CT. Abdomen. Image size 512x512. Slice index 351.
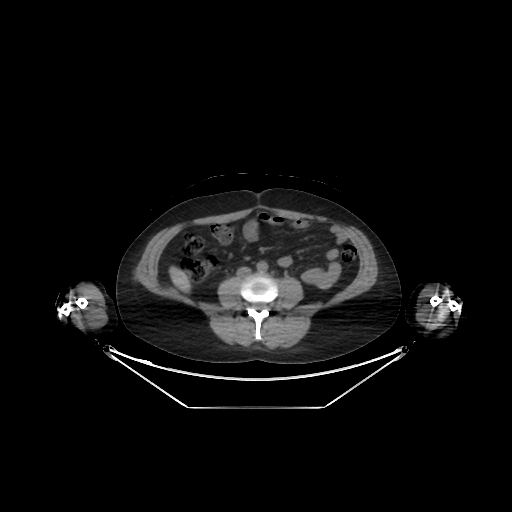 {
  "liver": [
    "169,267,190,292"
  ]
}